Liver; CT scan slice 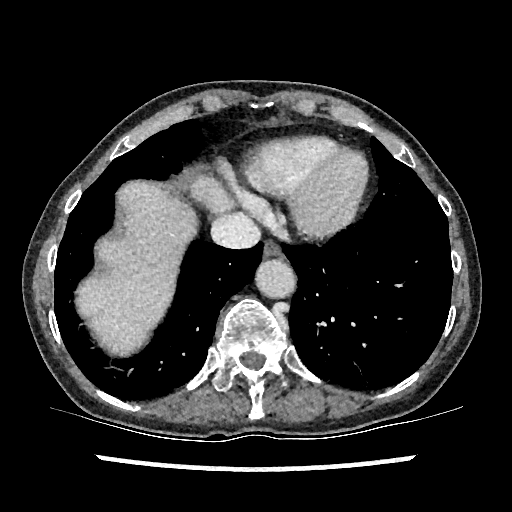
liver: 76, 182, 196, 353; 191, 178, 233, 212